Slice 55 of 155 | 240x240 px | Head
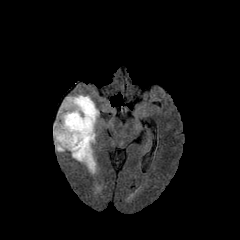
FLAIR MR image.
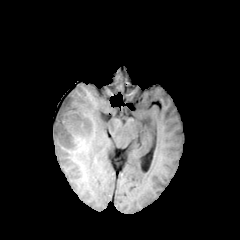
T1-weighted MR image.
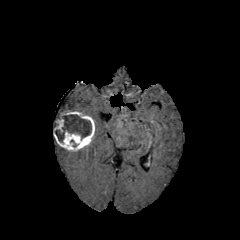
Post-contrast T1-weighted MRI.
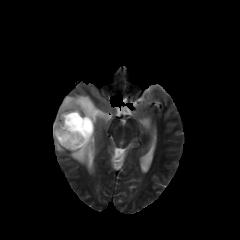
T2-weighted MR image.
<segmentation>
  <edema>bbox=[56, 92, 102, 174]; bbox=[54, 138, 67, 153]</edema>
  <non-enhancing_tumor_core>bbox=[61, 102, 80, 111]; bbox=[55, 114, 91, 142]</non-enhancing_tumor_core>
  <enhancing_tumor>bbox=[53, 110, 94, 150]</enhancing_tumor>
</segmentation>